512x512 | Image width 358 mm | Liver | CT 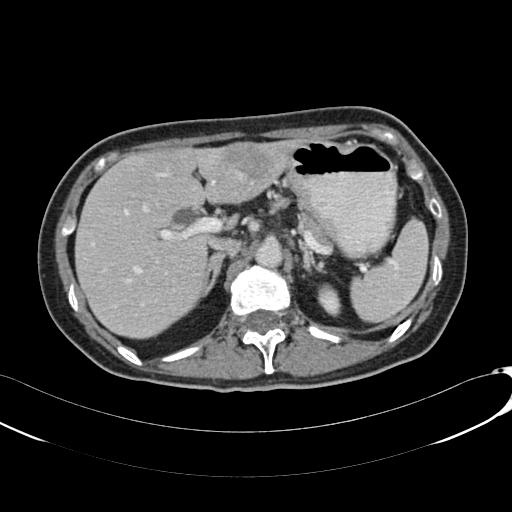
{
  "liver_lesion": [
    "[226,146,273,179]"
  ],
  "liver": [
    "[225,214,239,229]",
    "[75,138,307,337]"
  ],
  "kidney": [
    "[320,288,340,312]"
  ]
}